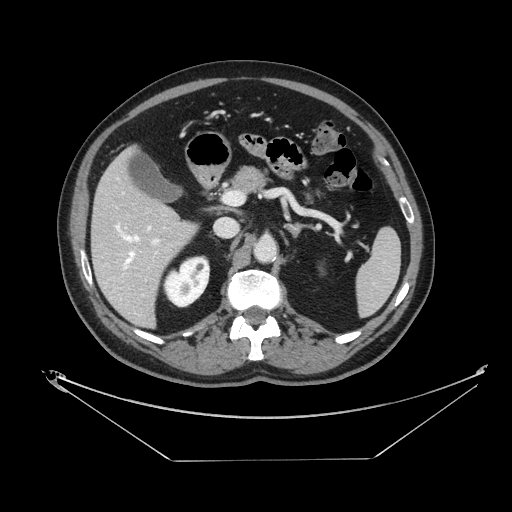 512x512 px. CT image.

Pancreas: (left=231, top=166, right=267, bottom=194).